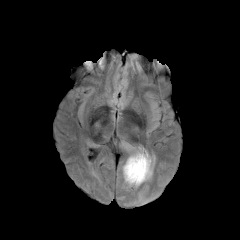
FLAIR MR image.
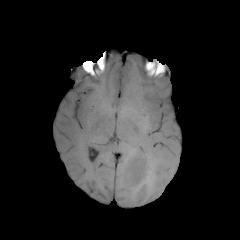
T1-weighted MRI of the same slice.
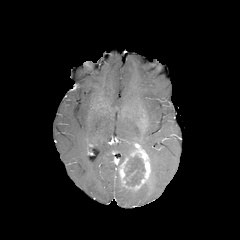
Post-contrast T1-weighted MR image.
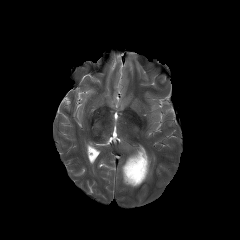
T2-weighted MR image of the same slice.
Brain. 240x240.
The non-enhancing tumor core appears at (125, 156, 144, 185). The enhancing tumor lies within (120, 150, 149, 189). The edema is at (146, 153, 152, 180).